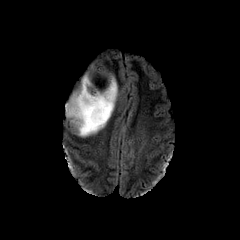
FLAIR MR image.
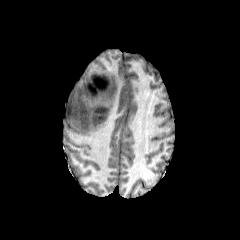
T1-weighted MRI.
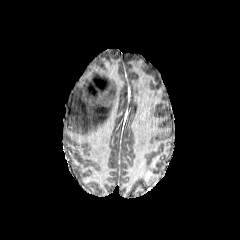
Same slice, post-contrast T1-weighted magnetic resonance.
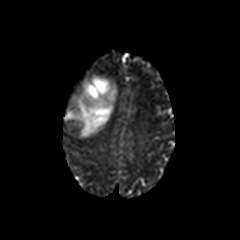
T2-weighted MR of the same slice.
Brain.
The edema is at 66,75,118,137. The non-enhancing tumor core is at 95,108,104,116.